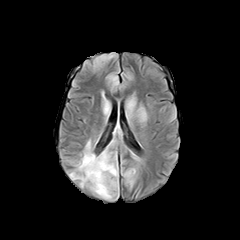
FLAIR MR.
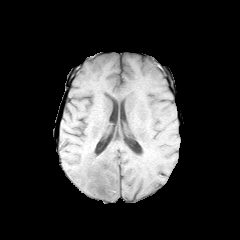
T1-weighted MR.
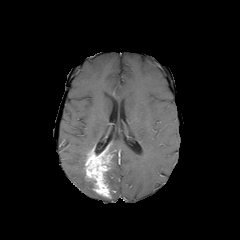
Post-contrast T1-weighted MRI of the same slice.
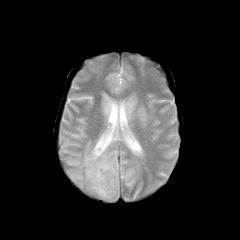
T2-weighted MR image of the same slice.
Non-enhancing tumor core: bounding box [105, 170, 110, 185].
Edema: bounding box [109, 152, 118, 195], [69, 140, 93, 191], [104, 101, 110, 112], [139, 110, 146, 120], [126, 100, 133, 116], [115, 124, 122, 138].
Enhancing tumor: bounding box [84, 147, 111, 197].